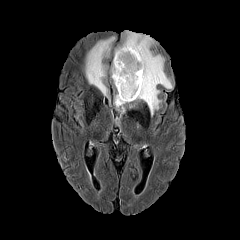
FLAIR MR.
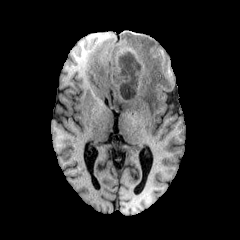
T1-weighted MRI.
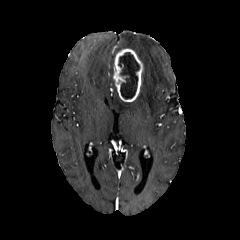
Post-contrast T1-weighted magnetic resonance.
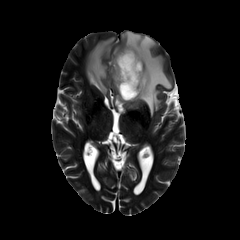
T2-weighted MR image of the same slice.
Brain
{
  "non-enhancing_tumor_core": [
    "[x1=118, y1=52, x2=139, y2=99]"
  ],
  "edema": [
    "[x1=111, y1=31, x2=171, y2=116]",
    "[x1=114, y1=95, x2=125, y2=113]",
    "[x1=86, y1=36, x2=116, y2=101]"
  ],
  "enhancing_tumor": [
    "[x1=112, y1=47, x2=144, y2=102]"
  ]
}